CT slice | Slice 139/248 | Thorax 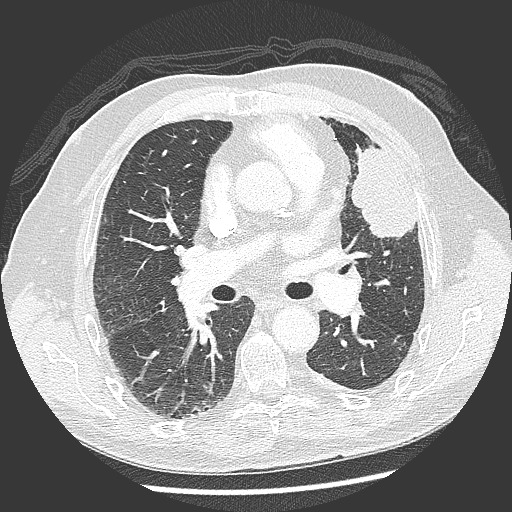

Lung tumor at x1=351, y1=144, x2=415, y2=238.